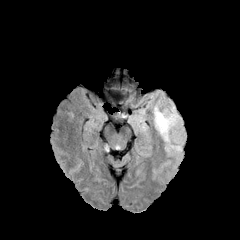
FLAIR MR.
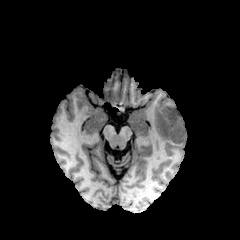
T1-weighted MRI.
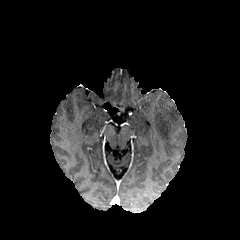
Post-contrast T1-weighted MR image.
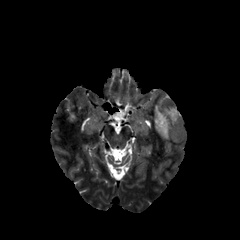
T2-weighted MR image of the same slice.
Brain
{"edema": ["bbox=[154, 104, 178, 141]"]}